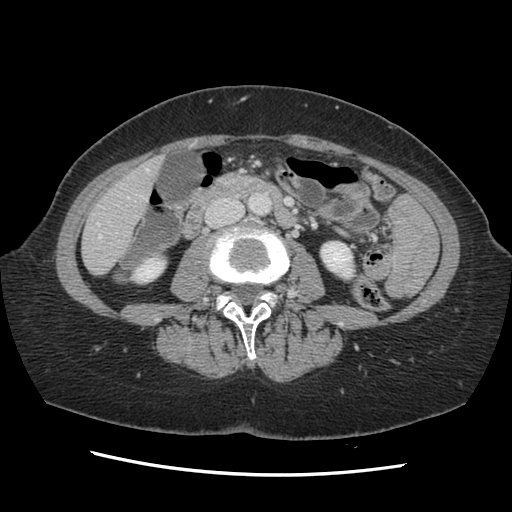 CT slice. 512x512 px. Liver.
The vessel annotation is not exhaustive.
Hepatic vessel at (99,235,101,237), (146,169,148,171), (97,222,98,224).